CT image. 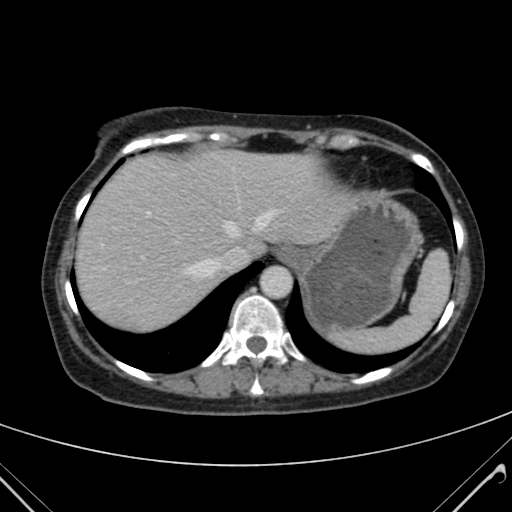

{
  "liver": [
    "bbox(75, 150, 346, 330)"
  ]
}